FLAIR magnetic resonance.
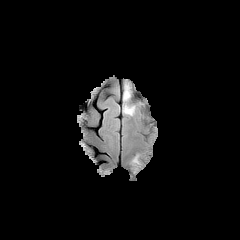
T1-weighted MR.
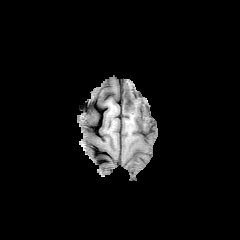
Post-contrast T1-weighted magnetic resonance.
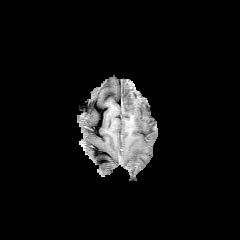
T2-weighted MR image.
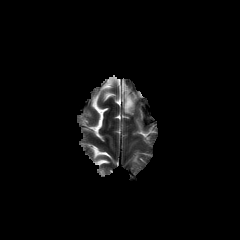
Head
Edema: bounding box l=122, t=105, r=134, b=115; l=123, t=84, r=129, b=100; l=131, t=153, r=141, b=168.